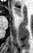 MRI slice. Hippocampus.

The anterior hippocampus appears at <bbox>12, 7, 20, 16</bbox>.